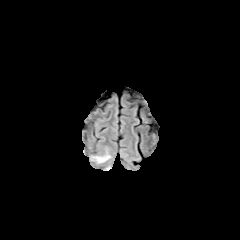
FLAIR magnetic resonance.
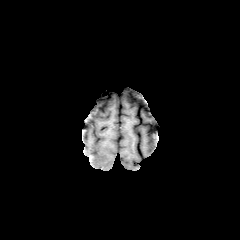
T1-weighted MR.
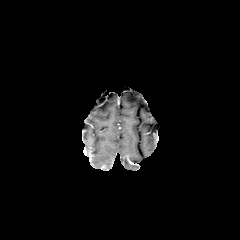
Post-contrast T1-weighted magnetic resonance of the same slice.
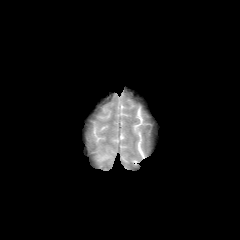
Same slice, T2-weighted MR.
Brain
edema: bbox(95, 154, 110, 163)